FLAIR MR.
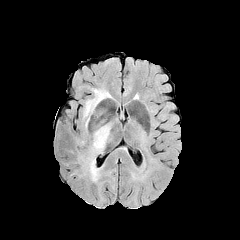
T1-weighted magnetic resonance.
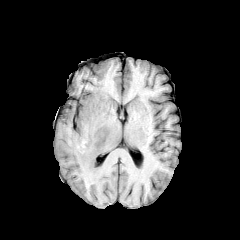
Post-contrast T1-weighted MR.
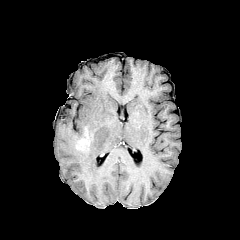
T2-weighted MR image.
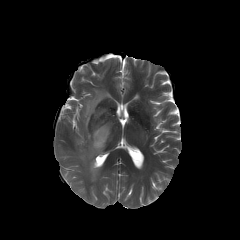
240x240 | Head
{
  "edema": [
    "82,85,112,128",
    "78,123,111,181"
  ]
}